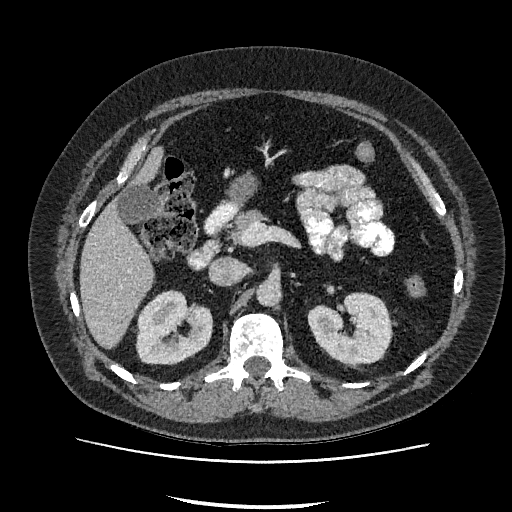
Computed tomography

Liver: bounding box 132 148 162 184, 80 201 154 347.
Kidney: bounding box 137 291 211 363, 308 294 390 362.